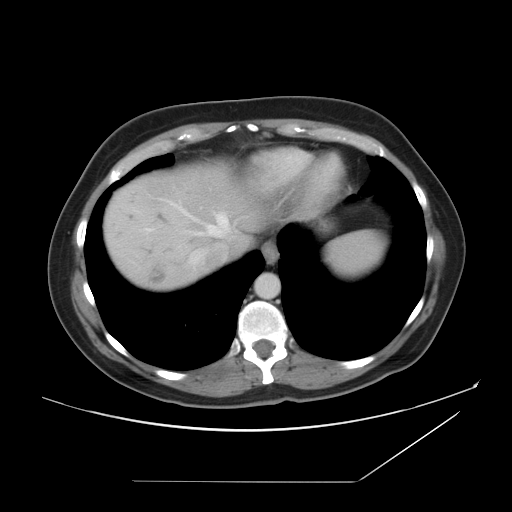
CT scan slice
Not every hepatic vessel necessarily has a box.
Liver tumor: bounding box {"x1": 152, "y1": 275, "x2": 165, "y2": 282}.
Hepatic vessel: bounding box {"x1": 136, "y1": 210, "x2": 140, "y2": 212}, {"x1": 188, "y1": 213, "x2": 229, "y2": 236}, {"x1": 145, "y1": 228, "x2": 151, "y2": 231}, {"x1": 161, "y1": 199, "x2": 196, "y2": 220}, {"x1": 190, "y1": 250, "x2": 200, "y2": 271}.